FLAIR magnetic resonance.
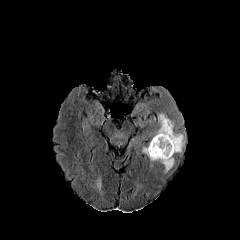
T1-weighted MRI.
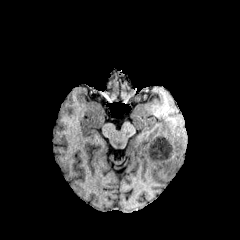
Post-contrast T1-weighted MR image.
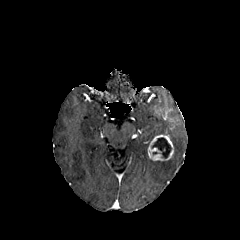
T2-weighted magnetic resonance.
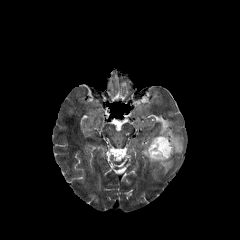
non-enhancing tumor core: 152, 137, 171, 158 | edema: 159, 157, 174, 173; 154, 113, 185, 153 | enhancing tumor: 147, 134, 174, 161